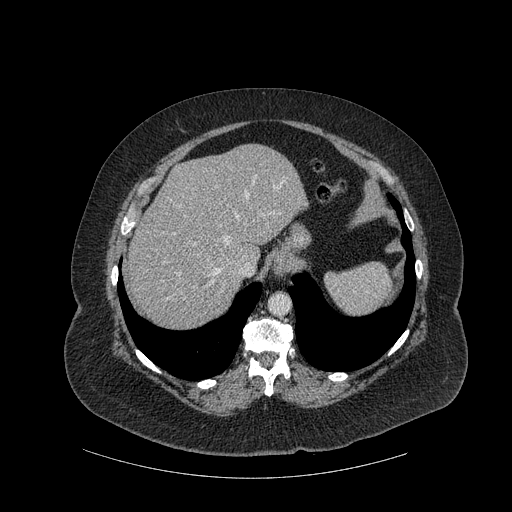 Abdomen. Computed tomography. Annotated regions:
- liver: (x1=128, y1=144, x2=308, y2=329)
- bone: (x1=243, y1=319, x2=293, y2=395), (x1=415, y1=260, x2=422, y2=278), (x1=111, y1=266, x2=117, y2=284), (x1=198, y1=379, x2=215, y2=388), (x1=388, y1=330, x2=408, y2=354), (x1=136, y1=350, x2=160, y2=372), (x1=329, y1=373, x2=347, y2=381), (x1=404, y1=210, x2=413, y2=226)
- lung: (x1=289, y1=193, x2=415, y2=371), (x1=117, y1=276, x2=261, y2=380)